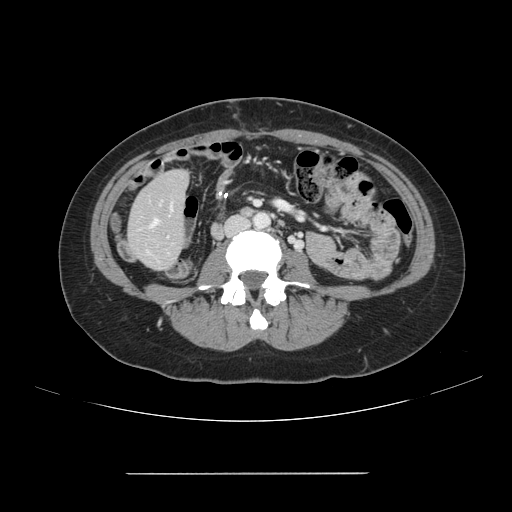 CT, Image size 512x512
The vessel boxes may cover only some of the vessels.
2 hepatic vessel regions appear at rect(151, 219, 158, 226); rect(171, 205, 172, 210).